FLAIR MR image.
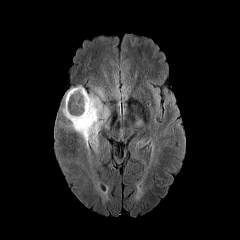
T1-weighted MRI.
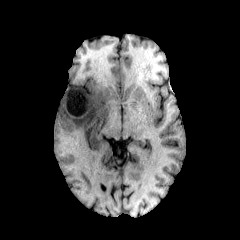
Post-contrast T1-weighted magnetic resonance.
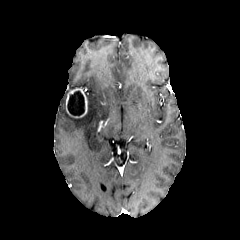
T2-weighted MR.
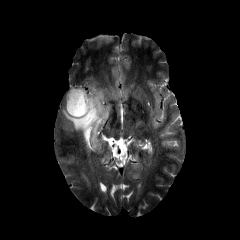
240x240
The non-enhancing tumor core is bounded by 67:90:84:115. The enhancing tumor is at 66:88:88:118. The edema is at 62:85:109:163.